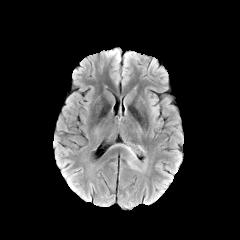
FLAIR MRI.
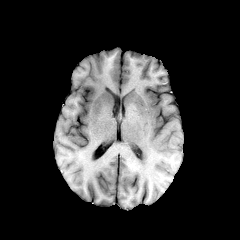
Same slice, T1-weighted MR image.
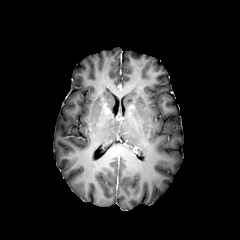
Post-contrast T1-weighted magnetic resonance.
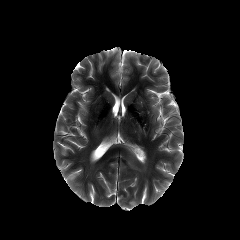
T2-weighted MR image.
240x240
The non-enhancing tumor core appears at box=[123, 144, 142, 158]. 2 edema regions are bounded by box=[127, 155, 137, 169]; box=[150, 98, 159, 116].